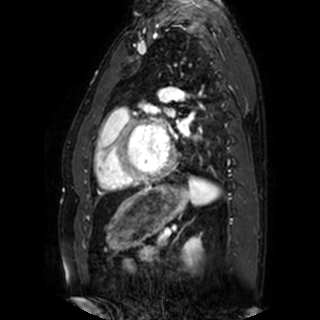 MR image; 320x320 px
{
  "left_atrium": [
    "[166, 109, 174, 116]",
    "[176, 122, 188, 135]"
  ]
}